Head | Field of view 240x240 mm | Image size 240x240 | Slice 124/155
FLAIR magnetic resonance.
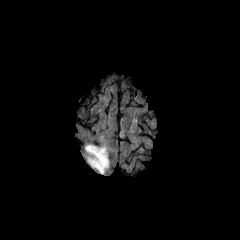
T1-weighted magnetic resonance.
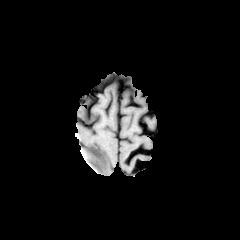
Post-contrast T1-weighted MR image.
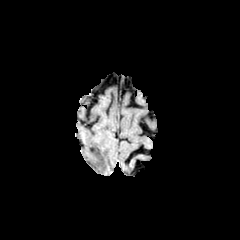
T2-weighted MR image.
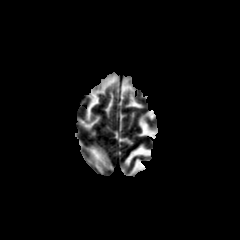
The edema appears at region(86, 145, 109, 173).